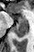
Hippocampus, MRI
<segmentation>
  <anterior_hippocampus>region(18, 16, 24, 20)</anterior_hippocampus>
  <posterior_hippocampus>region(14, 21, 27, 37)</posterior_hippocampus>
</segmentation>